32x48 px | MRI slice | Hippocampus
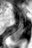

<segmentation>
  <posterior_hippocampus>bbox=[11, 23, 23, 41]</posterior_hippocampus>
</segmentation>